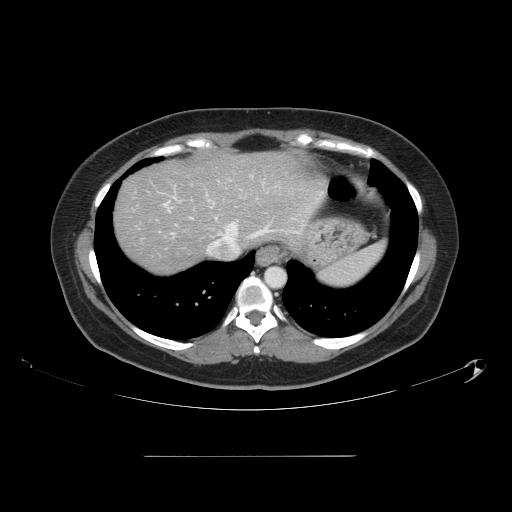
Computed tomography. 512x512. Abdomen.
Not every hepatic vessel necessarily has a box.
Hepatic vessel: bounding box x1=256, y1=227, x2=268, y2=234; x1=224, y1=223, x2=236, y2=236; x1=164, y1=203, x2=167, y2=207.